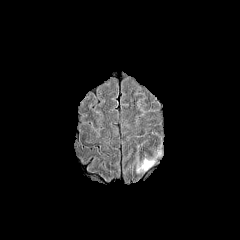
FLAIR MR.
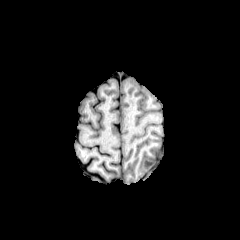
T1-weighted magnetic resonance.
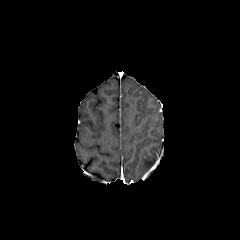
Post-contrast T1-weighted MR image.
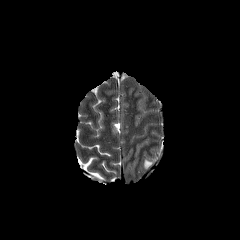
T2-weighted MR image.
240x240 px; Brain
Edema: bbox(142, 160, 152, 169).